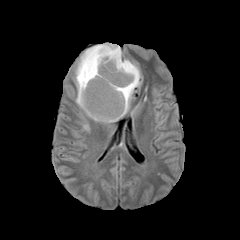
FLAIR MR.
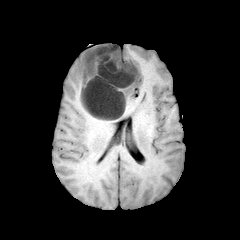
Same slice, T1-weighted MR image.
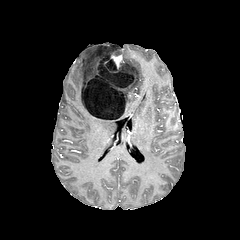
Post-contrast T1-weighted MR image.
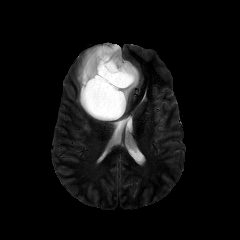
Same slice, T2-weighted MRI.
non-enhancing tumor core: 80,45,137,120 | enhancing tumor: 111,55,123,67 | edema: 75,43,117,123; 124,58,142,114